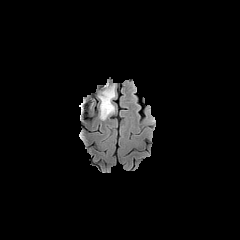
FLAIR MR image.
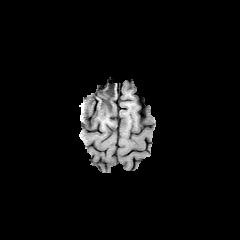
T1-weighted MR image.
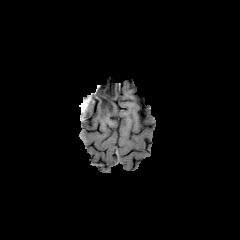
Same slice, post-contrast T1-weighted MR image.
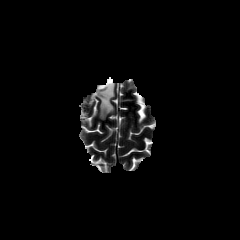
T2-weighted MR of the same slice.
Image size 240x240. Head.
Findings:
* non-enhancing tumor core: left=96, top=84, right=114, bottom=119
* edema: left=90, top=97, right=101, bottom=108; left=108, top=86, right=115, bottom=108